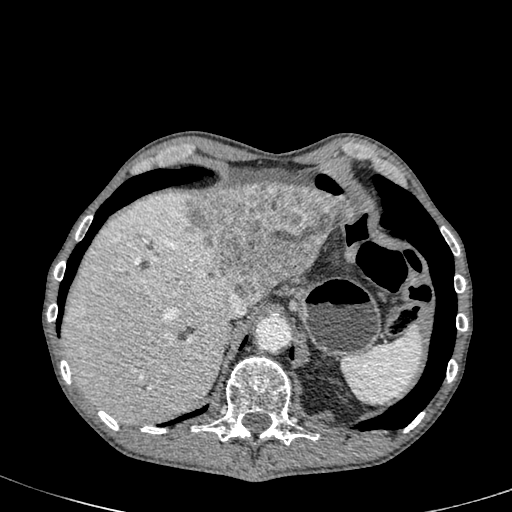 Computed tomography
Liver — (335,197,347,216), (61,193,238,424), (286,273,301,280).
Hepatic lesion — (185,183,339,304).